FLAIR magnetic resonance.
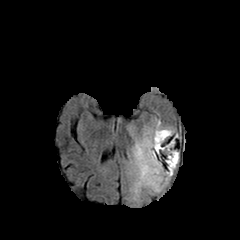
T1-weighted MRI.
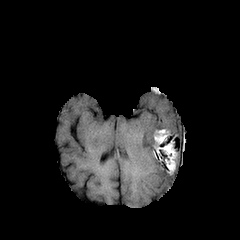
Post-contrast T1-weighted MR image.
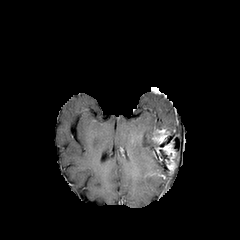
T2-weighted MRI.
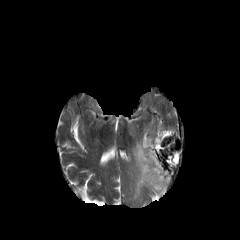
240x240 | Head
{
  "edema": [
    "<bbox>127, 119, 178, 201</bbox>"
  ],
  "enhancing_tumor": [
    "<bbox>152, 128, 169, 144</bbox>",
    "<bbox>155, 140, 177, 173</bbox>"
  ]
}